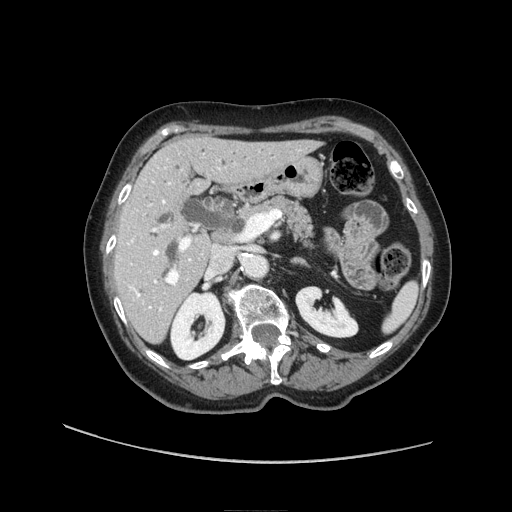

CT image

The pancreas is bounded by left=245, top=197, right=314, bottom=243.